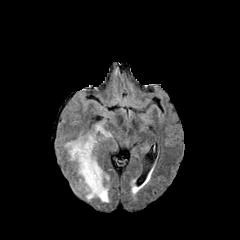
FLAIR MR image.
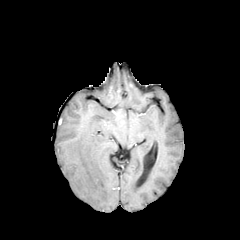
T1-weighted MR.
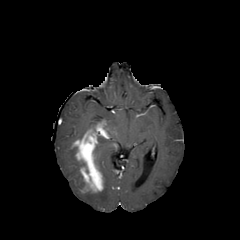
Post-contrast T1-weighted MRI.
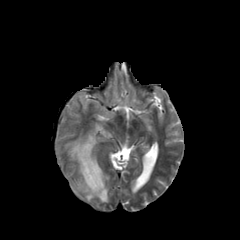
T2-weighted magnetic resonance of the same slice.
240x240 px, Head
Enhancing tumor — bbox(73, 120, 110, 194).
Edema — bbox(64, 140, 84, 190); bbox(95, 139, 109, 181); bbox(85, 182, 109, 202).